CT image | Slice index 35 | Image width 389 mm | 512x512 px
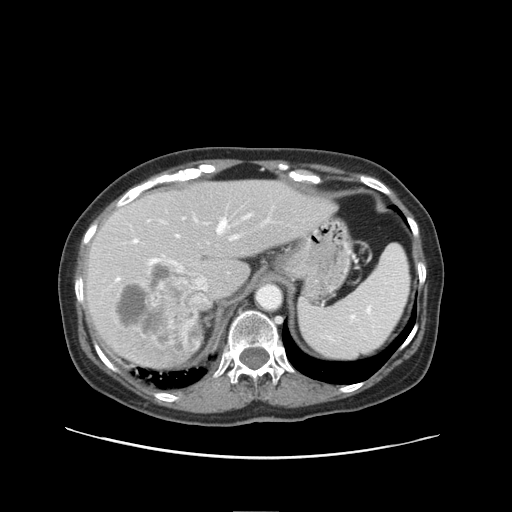 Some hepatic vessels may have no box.
- liver tumor: (109,252,210,355)
- hepatic vessel: (244,215,251,219), (180,263,183,266), (262,217,271,225), (175,234,179,237), (162,222,165,223), (194,218,197,222), (230,235,239,241), (182,217,184,220), (116,278,120,281), (133,239,138,243), (217,219,226,233)